Image width 409 mm, Slice 215 of 244, CT scan slice 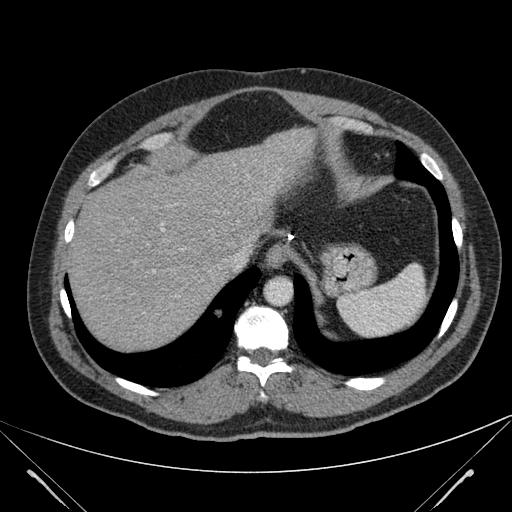
liver:
  - (left=65, top=128, right=317, bottom=351)
  - (left=323, top=129, right=341, bottom=144)